FLAIR MRI.
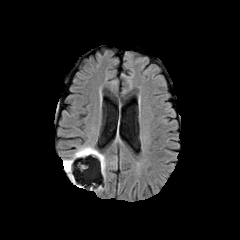
T1-weighted MR image.
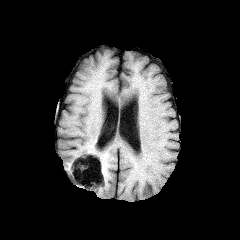
Post-contrast T1-weighted magnetic resonance.
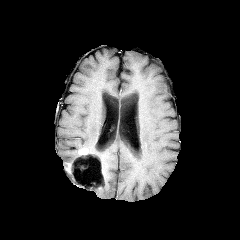
T2-weighted MR.
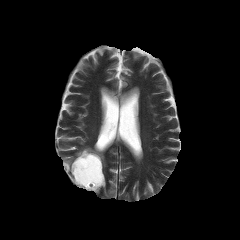
The non-enhancing tumor core appears at <box>68,149,103,177</box>. 3 edema regions are located at <box>100,157,105,179</box>, <box>78,145,97,151</box>, <box>63,150,79,172</box>. The enhancing tumor is at <box>77,148,92,154</box>.